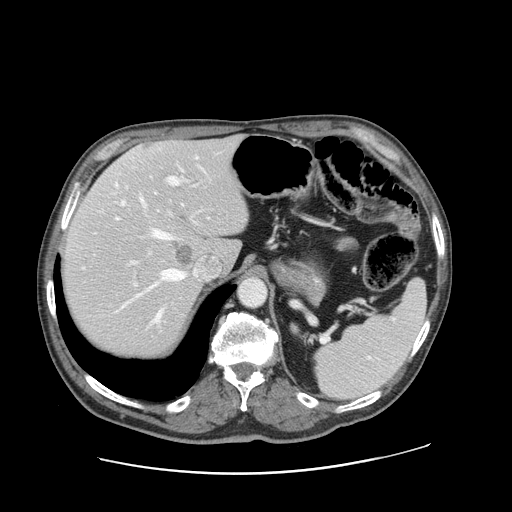

Computed tomography. Liver. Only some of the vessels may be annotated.
liver tumor: (174,244,193,266) | hepatic vessel: (168,177,178,185), (140,196,144,206), (201,168,203,169), (131,261,136,263), (116,218,118,219), (149,283,156,289), (161,269,184,279), (151,310,161,323), (121,201,124,204), (152,230,170,238), (122,303,126,307), (135,294,140,297)